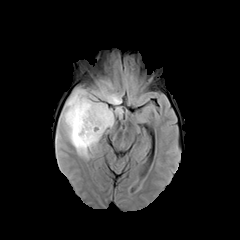
FLAIR MR.
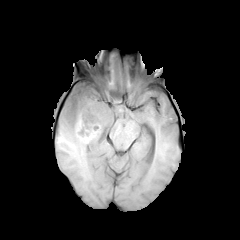
Same slice, T1-weighted MRI.
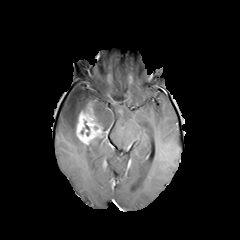
Post-contrast T1-weighted MR of the same slice.
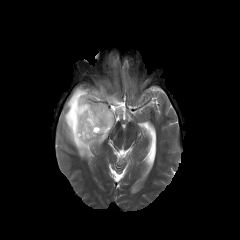
T2-weighted magnetic resonance of the same slice.
240x240
Edema: [x1=55, y1=85, x2=124, y2=160].
Enhancing tumor: [x1=76, y1=107, x2=105, y2=144].